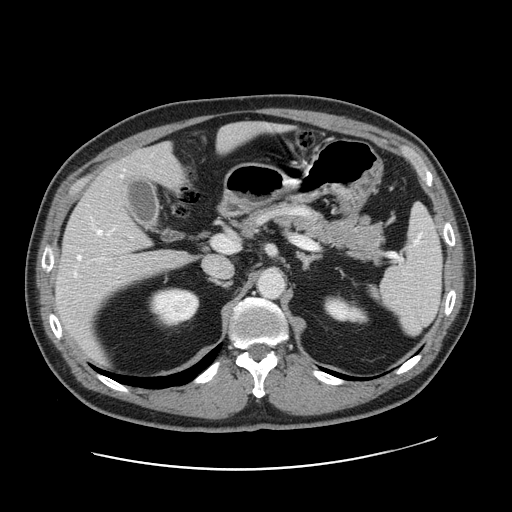

CT image; Abdomen

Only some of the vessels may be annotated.
hepatic_vessel:
  - (left=107, top=228, right=113, bottom=235)
  - (left=266, top=124, right=288, bottom=128)
  - (left=181, top=252, right=187, bottom=259)
  - (left=77, top=255, right=81, bottom=259)
  - (left=94, top=228, right=101, bottom=233)
  - (left=219, top=140, right=222, bottom=148)
  - (left=96, top=257, right=105, bottom=259)
  - (left=74, top=271, right=76, bottom=275)
  - (left=163, top=144, right=168, bottom=146)
  - (left=120, top=173, right=123, bottom=176)
  - (left=142, top=239, right=149, bottom=244)
  - (left=89, top=355, right=96, bottom=357)
  - (left=91, top=222, right=93, bottom=226)
  - (left=220, top=125, right=230, bottom=133)